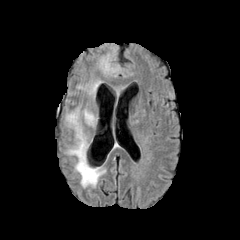
FLAIR magnetic resonance.
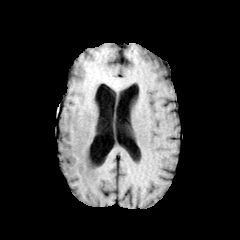
T1-weighted MR image of the same slice.
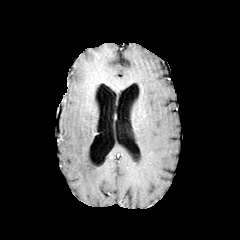
Same slice, post-contrast T1-weighted magnetic resonance.
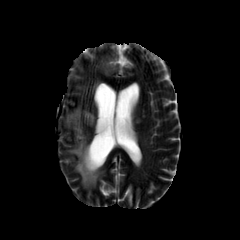
Same slice, T2-weighted MRI.
240x240
Edema: bbox=[101, 58, 115, 73]; bbox=[66, 108, 105, 188]; bbox=[88, 81, 101, 94].